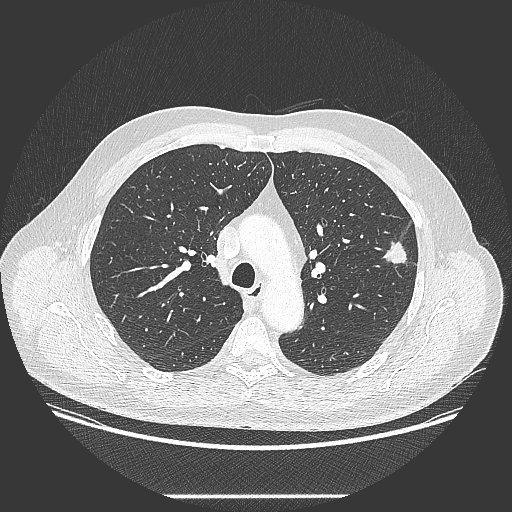
CT image
Lung tumor: bounding box <bbox>383, 240, 407, 263</bbox>.